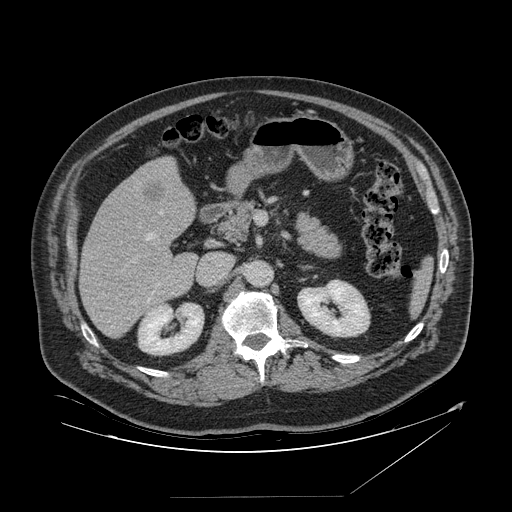

512x512, CT slice
The spleen is bounded by [410,258,433,316].